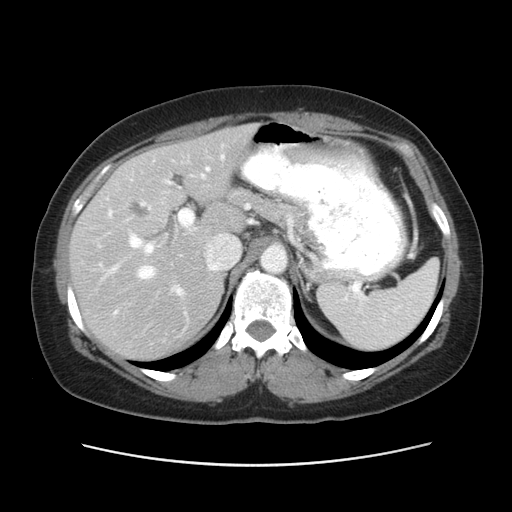 Liver | CT slice

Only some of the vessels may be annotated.
The liver tumor is at [129,202,150,221]. 11 hepatic vessel regions are bounded by [178,209,193,225], [108,210,111,215], [110,265,118,271], [221,155,223,158], [165,181,170,183], [201,174,204,177], [139,266,153,278], [144,244,152,252], [205,167,208,170], [129,234,141,246], [172,286,182,294].